Computed tomography

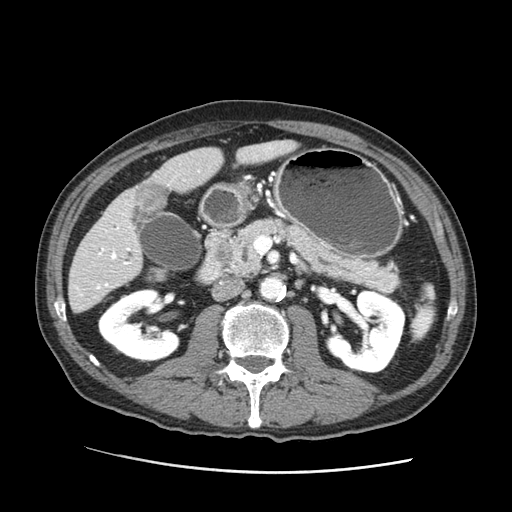 {"pancreatic_tumor": ["<box>214,244,233,262</box>"], "pancreas": ["<box>219,219,397,293</box>"]}